Computed tomography | Slice 35/59
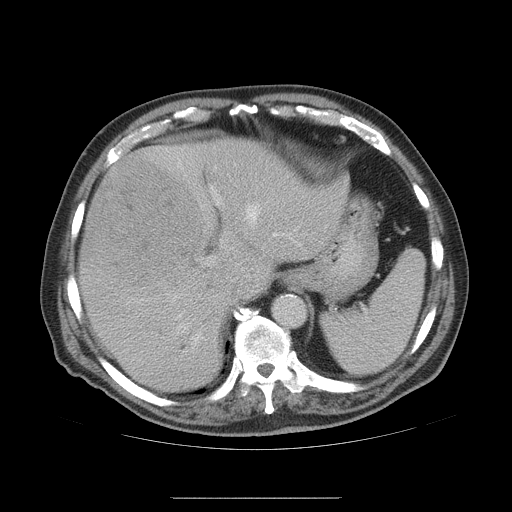 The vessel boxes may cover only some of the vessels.
The liver tumor is located at (left=83, top=157, right=204, bottom=287). The top 15 hepatic vessel regions (of 24) are bounded by (left=177, top=314, right=181, bottom=318), (left=176, top=325, right=190, bottom=334), (left=197, top=193, right=204, bottom=197), (left=246, top=203, right=259, bottom=224), (left=196, top=256, right=215, bottom=266), (left=191, top=335, right=205, bottom=351), (left=201, top=205, right=204, bottom=209), (left=167, top=293, right=182, bottom=304), (left=204, top=214, right=207, bottom=219), (left=225, top=231, right=229, bottom=234), (left=262, top=244, right=264, bottom=248), (left=286, top=231, right=303, bottom=248), (left=273, top=232, right=278, bottom=235), (left=220, top=238, right=227, bottom=247), (left=210, top=184, right=223, bottom=205).